Thorax. Field of view 451x451 mm. Slice index 195. CT image.
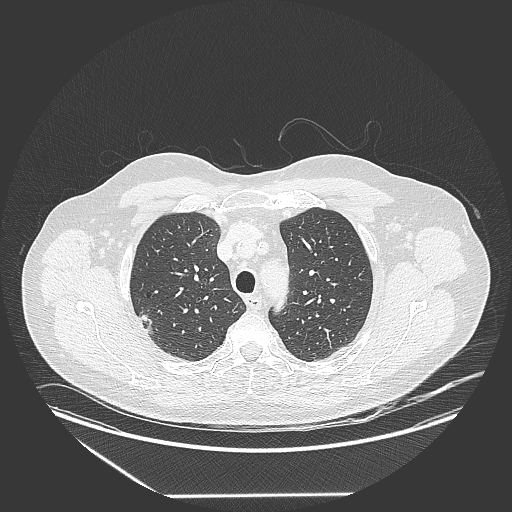 lung tumor: x1=137 y1=306 x2=153 y2=336